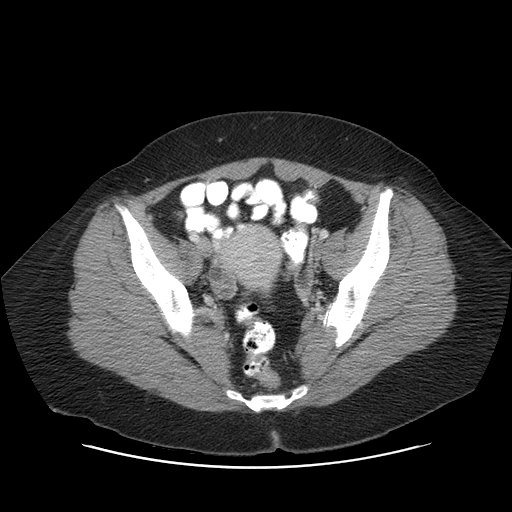
CT scan slice, Image size 512x512

Annotated regions:
* colon tumor: [286,263,297,271]